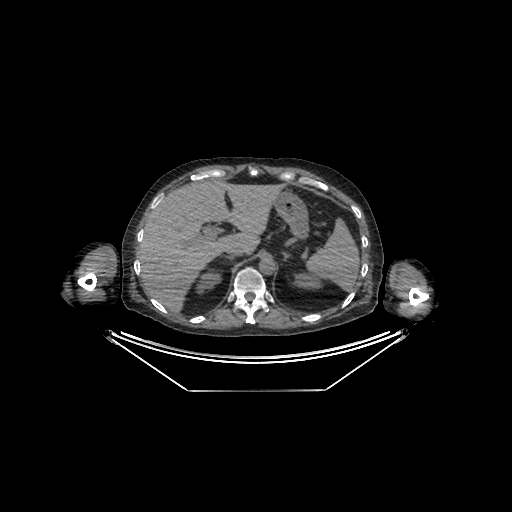
CT slice. Abdomen.
{"liver": ["box(136, 176, 285, 312)"], "kidney": ["box(196, 269, 221, 293)", "box(294, 270, 323, 288)"]}